512x512, Computed tomography 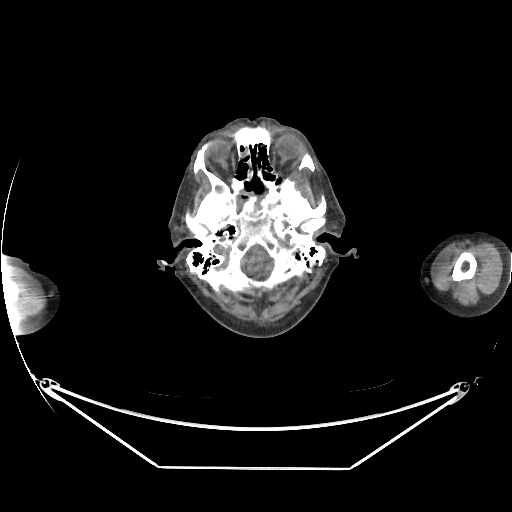
Brain: x1=240 y1=243 x2=275 y2=281, x1=251 y1=221 x2=265 y2=228, x1=214 y1=255 x2=229 y2=270.